FLAIR magnetic resonance.
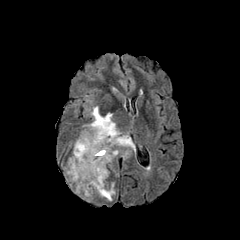
T1-weighted MRI.
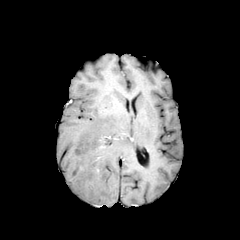
Post-contrast T1-weighted MR image.
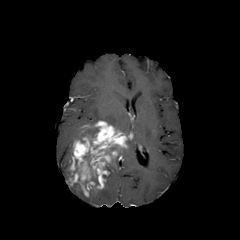
T2-weighted MRI.
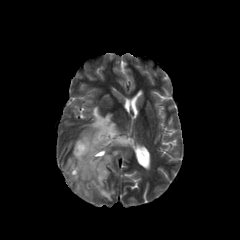
240x240 | Head
5 edema regions are located at bbox(75, 184, 83, 194); bbox(66, 157, 71, 176); bbox(129, 138, 135, 153); bbox(85, 106, 118, 129); bbox(92, 183, 115, 201). The enhancing tumor is bounded by bbox(69, 121, 130, 196). 4 non-enhancing tumor core regions appear at bbox(82, 127, 99, 137); bbox(83, 152, 91, 167); bbox(70, 159, 78, 178); bbox(90, 173, 99, 187).